Slice 315/391; CT image; Liver 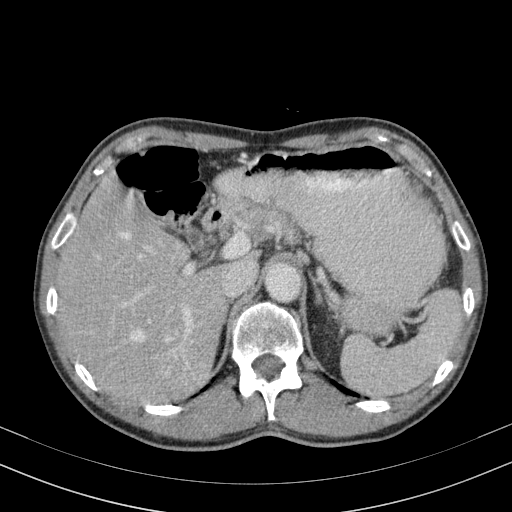

Annotated regions:
• liver: x1=250 y1=250 x2=261 y2=258, x1=58 y1=172 x2=259 y2=405